Head, Image size 240x240, Field of view 240 mm wide, 1.00 mm slice spacing
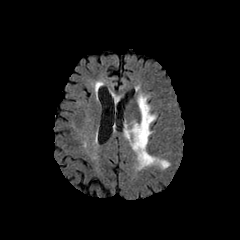
FLAIR magnetic resonance.
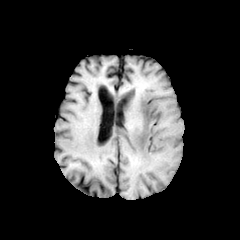
T1-weighted magnetic resonance.
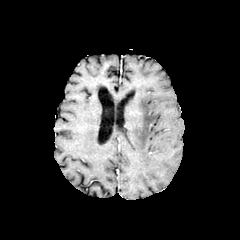
Same slice, post-contrast T1-weighted MRI.
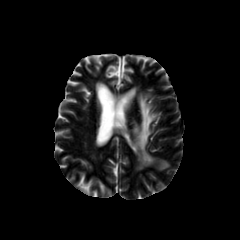
Same slice, T2-weighted MRI.
Segmented structures:
* edema: x1=122, y1=93, x2=169, y2=169